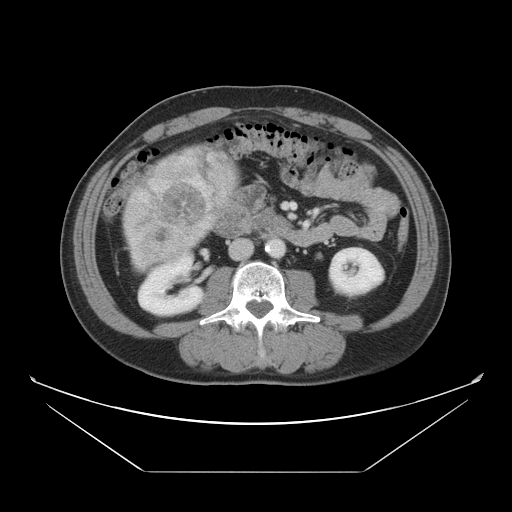 CT, 512x512
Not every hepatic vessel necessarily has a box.
Liver tumor: bounding box [125,154,236,267].